CT slice. Slice 439 of 722. 512x512 px. Liver.
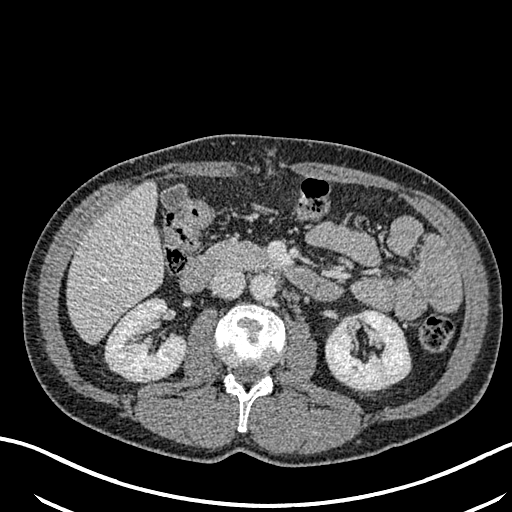
Liver = <bbox>67, 181, 162, 341</bbox>.
Kidney = <bbox>326, 311, 409, 389</bbox>, <bbox>106, 299, 185, 380</bbox>.